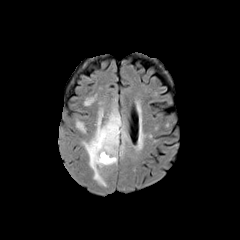
FLAIR MR.
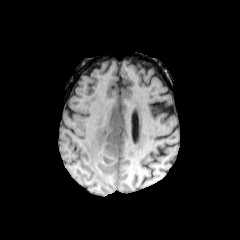
Same slice, T1-weighted magnetic resonance.
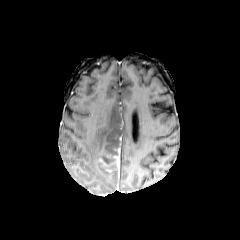
Same slice, post-contrast T1-weighted MRI.
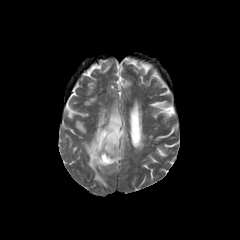
T2-weighted MR.
Image size 240x240
{
  "non-enhancing_tumor_core": [
    "rect(100, 146, 120, 164)"
  ],
  "enhancing_tumor": [
    "rect(99, 148, 120, 172)"
  ],
  "edema": [
    "rect(81, 102, 129, 187)"
  ]
}